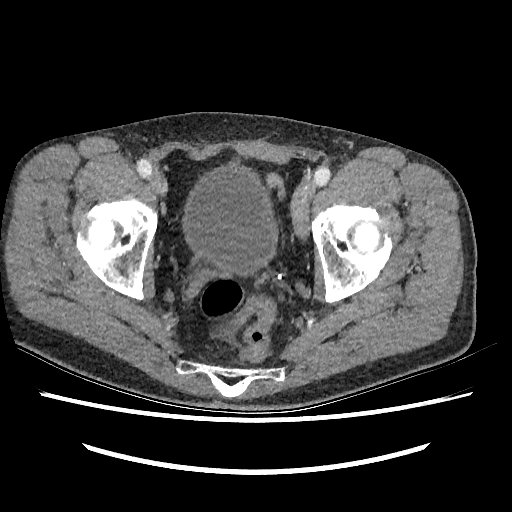

Image size 512x512; CT image

{
  "urinary_bladder": [
    "(x1=186, y1=169, x2=272, y2=275)"
  ]
}